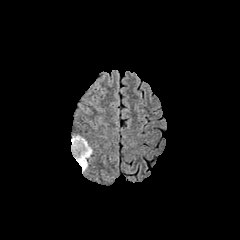
FLAIR MR.
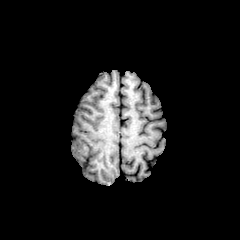
T1-weighted MR image.
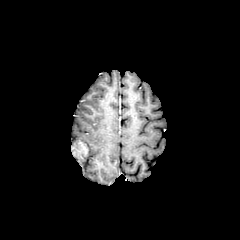
Post-contrast T1-weighted magnetic resonance of the same slice.
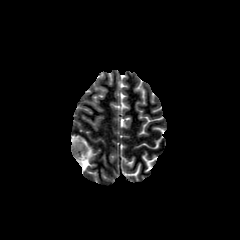
T2-weighted MR of the same slice.
Brain.
Findings:
- non-enhancing tumor core: box(74, 147, 82, 162)
- edema: box(71, 134, 93, 171)